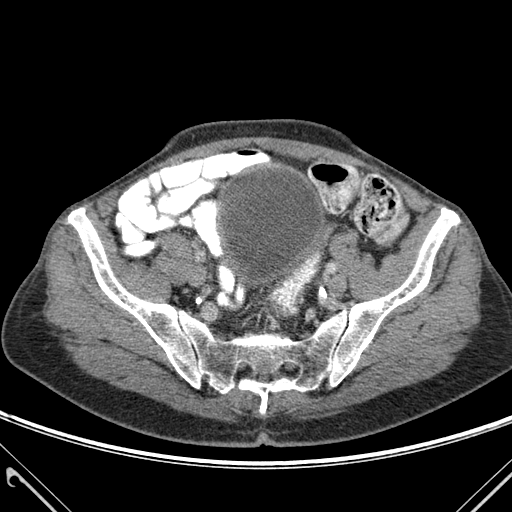 CT

Bone — box(68, 208, 459, 413).